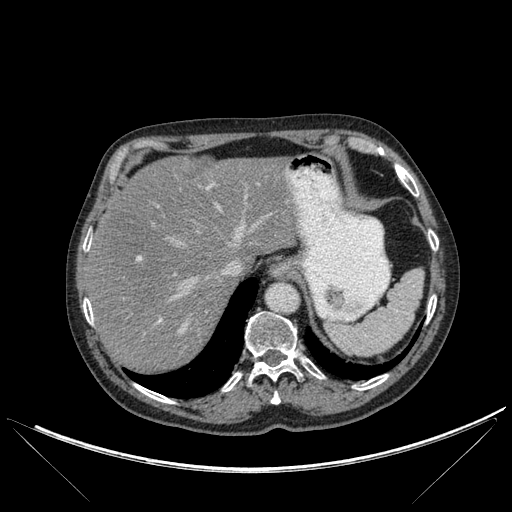 CT. The hepatic lesion appears at 185,158,213,177. 2 lung regions are bounded by 126,278,257,398; 305,330,418,379. 10 bone regions appear at 134,384,173,403; 394,166,418,196; 245,312,324,380; 83,235,91,250; 222,372,241,391; 426,295,436,322; 271,392,280,404; 83,298,93,324; 354,374,388,390; 428,230,438,250. The liver is located at 87,156,298,373.